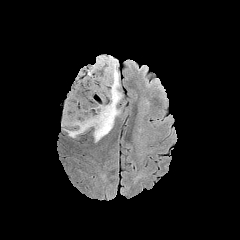
FLAIR MRI.
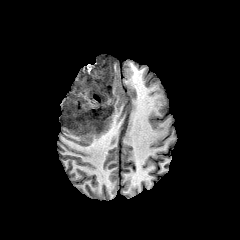
T1-weighted magnetic resonance of the same slice.
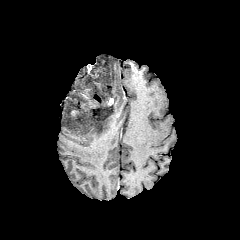
Post-contrast T1-weighted MR image.
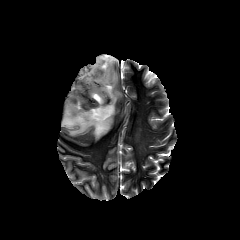
Same slice, T2-weighted MRI.
240x240 px
non-enhancing_tumor_core:
  - bbox(88, 109, 104, 129)
  - bbox(99, 59, 111, 92)
edema:
  - bbox(62, 55, 121, 141)